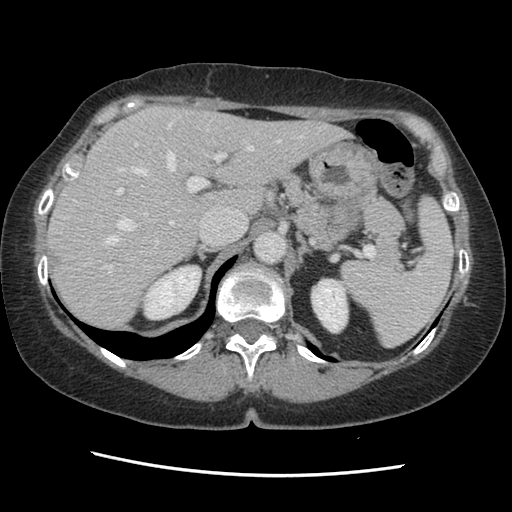

Abdomen, Computed tomography

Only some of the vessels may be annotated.
The principal 15 hepatic vessel regions (of 17) are located at <bbox>103, 265, 111, 273</bbox>, <bbox>242, 140, 252, 150</bbox>, <bbox>118, 168, 123, 171</bbox>, <bbox>213, 153, 226, 160</bbox>, <bbox>106, 236, 117, 244</bbox>, <bbox>135, 142, 137, 145</bbox>, <bbox>277, 140, 280, 142</bbox>, <bbox>117, 188, 122, 193</bbox>, <bbox>118, 219, 134, 230</bbox>, <bbox>170, 220, 173, 224</bbox>, <bbox>132, 167, 146, 173</bbox>, <bbox>155, 240, 158, 243</bbox>, <bbox>188, 177, 206, 191</bbox>, <bbox>168, 121, 173, 128</bbox>, <bbox>167, 152, 175, 170</bbox>.